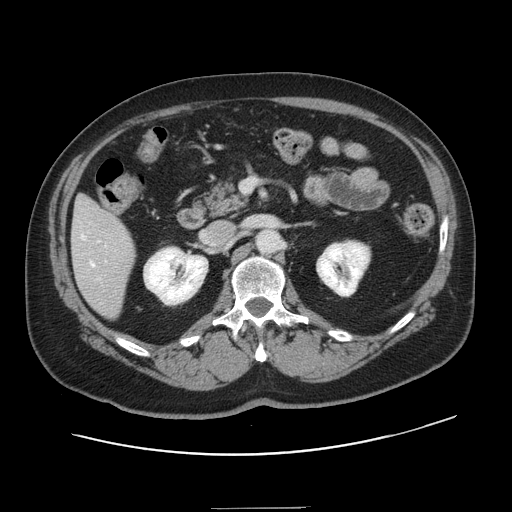

Computed tomography. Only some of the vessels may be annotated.
Hepatic vessel at x1=90, y1=261, x2=94, y2=266; x1=81, y1=235, x2=85, y2=239.